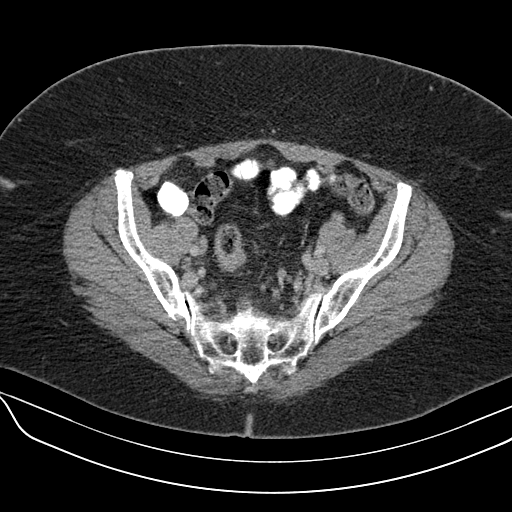

CT.
Colon tumor: bounding box l=215, t=248, r=245, b=268.